FLAIR magnetic resonance.
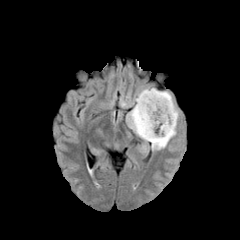
T1-weighted magnetic resonance.
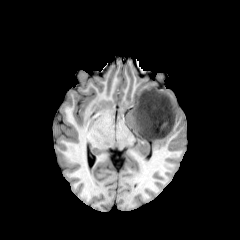
Post-contrast T1-weighted MR.
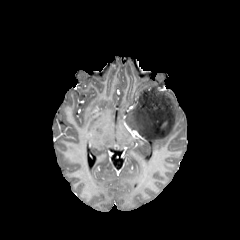
T2-weighted MR.
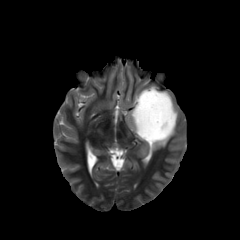
Head
Findings:
* edema: 119,86,180,152
* non-enhancing tumor core: 131,88,175,144